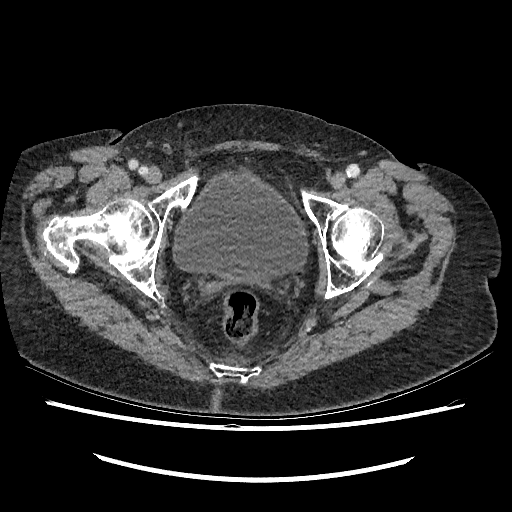

CT slice | Lower abdomen | Image size 512x512
{"urinary_bladder": ["region(172, 175, 308, 288)"]}